CT slice 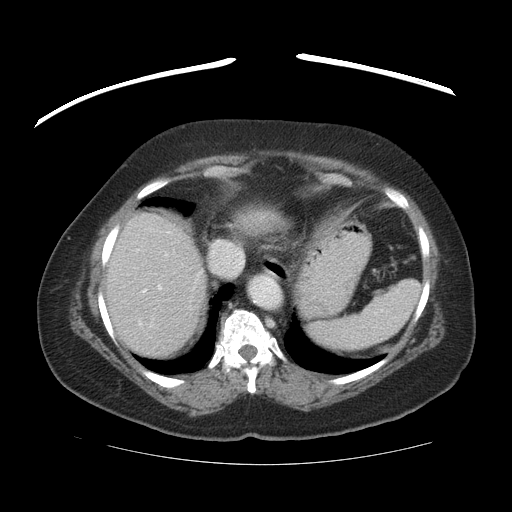
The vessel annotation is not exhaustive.
- hepatic vessel: l=221, t=251, r=243, b=269; l=158, t=285, r=161, b=289; l=216, t=244, r=231, b=253; l=143, t=289, r=145, b=291; l=165, t=253, r=166, b=255